CT scan slice
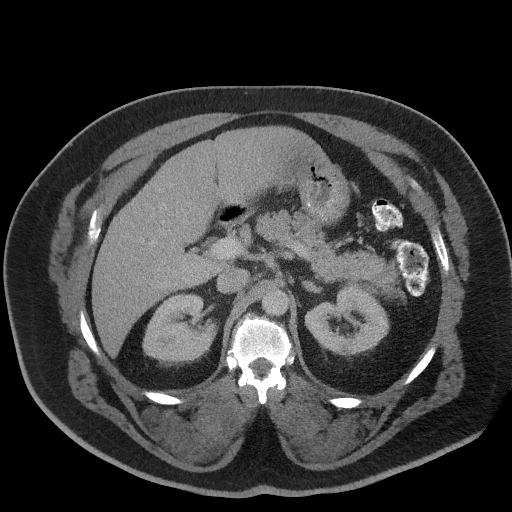
The pancreatic tumor is at x1=359 y1=254 x2=396 y2=283. The pancreas is located at x1=257 y1=211 x2=402 y2=299.